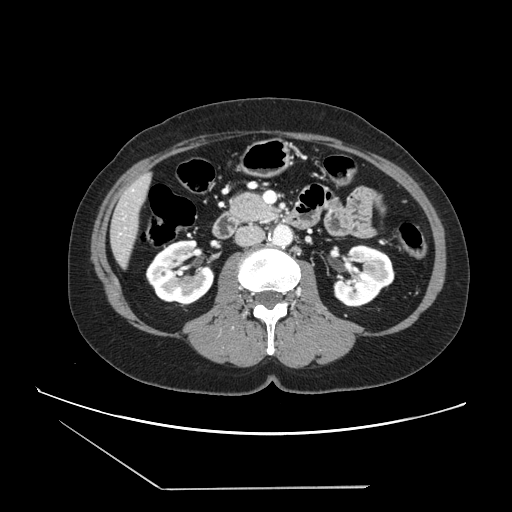 CT
The pancreas is at box(231, 193, 279, 221).